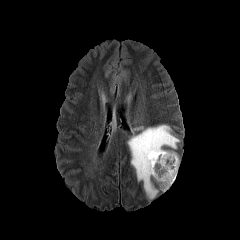
FLAIR MRI.
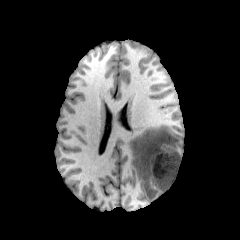
Same slice, T1-weighted MR.
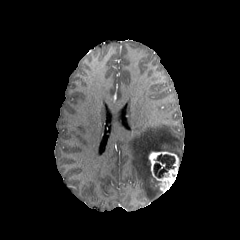
Same slice, post-contrast T1-weighted MR image.
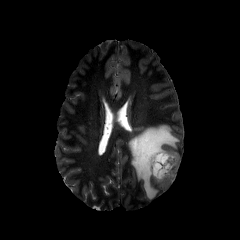
T2-weighted magnetic resonance.
Brain. Image size 240x240.
Non-enhancing tumor core at x1=150 y1=176 x2=162 y2=193, x1=153 y1=153 x2=175 y2=178.
Edema at x1=128 y1=125 x2=179 y2=200.
Enhancing tumor at x1=148 y1=151 x2=179 y2=192.